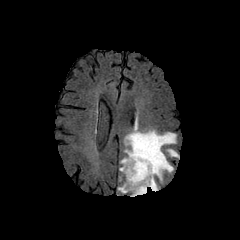
FLAIR MR image.
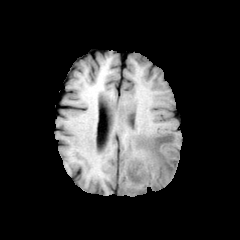
T1-weighted MR image.
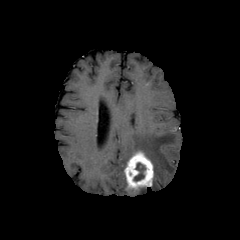
Post-contrast T1-weighted MR.
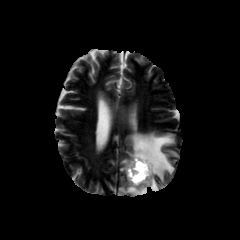
T2-weighted MRI.
Head, 240x240 px
The enhancing tumor is bounded by 123,150,154,195. 3 edema regions are bounded by 118,182,126,193; 119,117,179,184; 151,179,159,191.